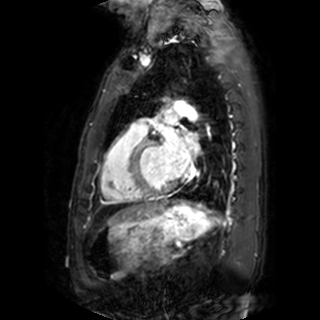

MR image | Cardiac
Annotated regions:
• left atrium: 161 129 189 176, 166 115 174 122, 187 133 195 140